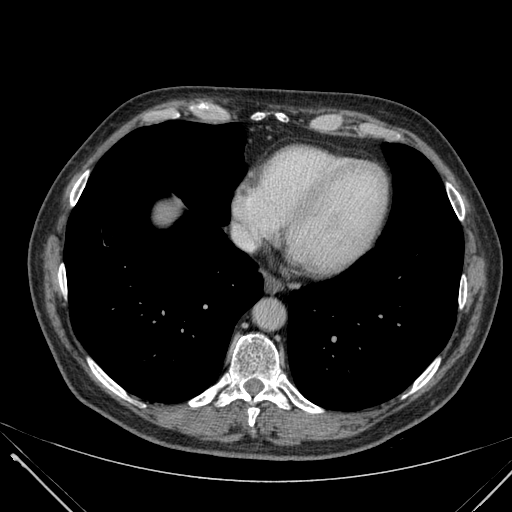
CT. Abdomen. Annotated regions:
- liver: x1=159, y1=206, x2=175, y2=220